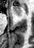 Medial temporal lobe, MRI slice
The anterior hippocampus is bounded by rect(13, 6, 21, 15).